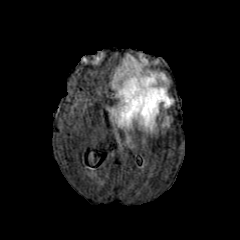
FLAIR MR image.
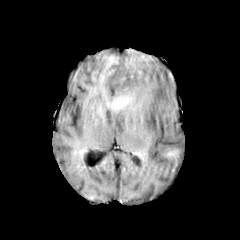
T1-weighted MR image.
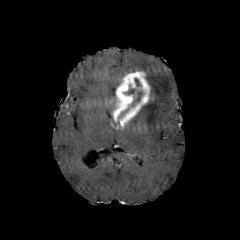
Same slice, post-contrast T1-weighted MRI.
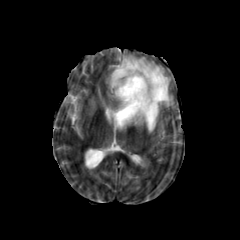
Same slice, T2-weighted MR image.
{
  "edema": [
    {"x1": 111, "y1": 54, "x2": 174, "y2": 132}
  ],
  "enhancing_tumor": [
    {"x1": 113, "y1": 71, "x2": 149, "y2": 126}
  ],
  "non-enhancing_tumor_core": [
    {"x1": 124, "y1": 88, "x2": 142, "y2": 104}
  ]
}